Slice index 126; CT slice
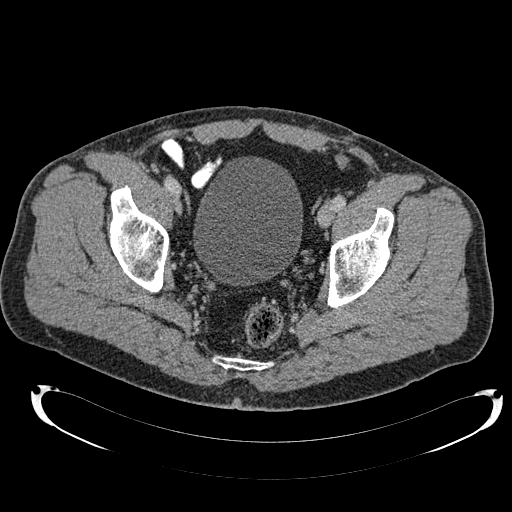

Urinary bladder — 193 156 302 284.